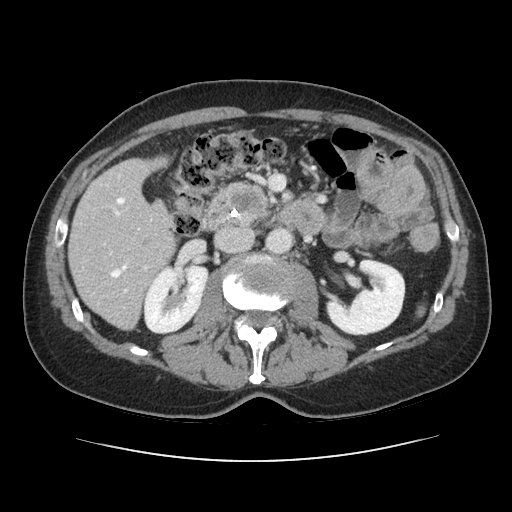

CT image.
Pancreatic tumor = region(231, 191, 257, 211).
Pancreas = region(225, 185, 266, 225).